Computed tomography; Slice 417/761; Liver 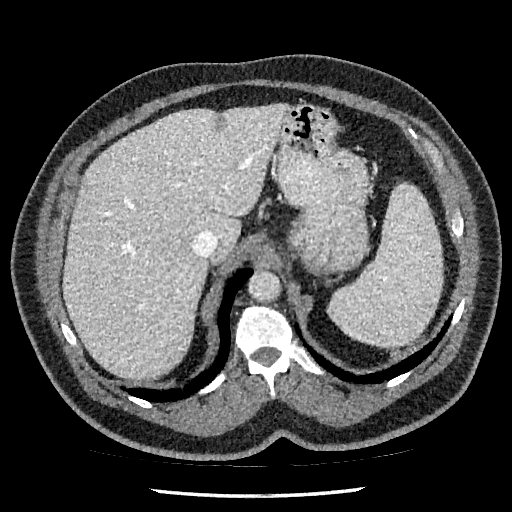

liver lesion: (left=214, top=115, right=228, bottom=132) | liver: (left=63, top=104, right=288, bottom=378)